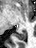 MRI
Posterior hippocampus: bounding box bbox=[15, 32, 25, 39].